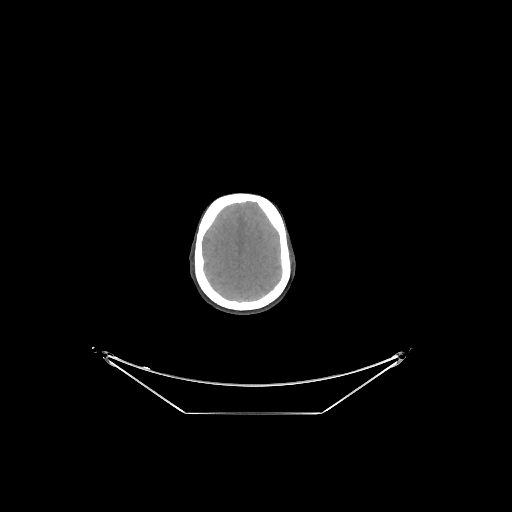 CT
brain:
  - left=202, top=201, right=281, bottom=301